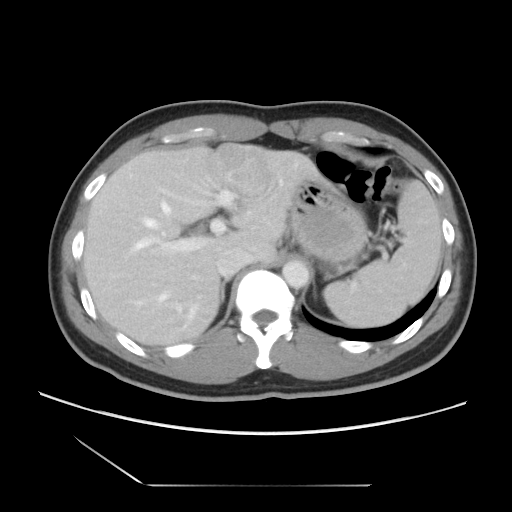

CT image; Abdomen
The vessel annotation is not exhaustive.
Hepatic vessel: x1=212 y1=220 x2=224 y2=232, x1=136 y1=242 x2=147 y2=248, x1=217 y1=190 x2=233 y2=204, x1=146 y1=220 x2=155 y2=226, x1=247 y1=211 x2=250 y2=214, x1=167 y1=239 x2=206 y2=253, x1=163 y1=204 x2=168 y2=211, x1=160 y1=296 x2=164 y2=299, x1=175 y1=303 x2=181 y2=312.
Liver tumor: x1=205 y1=144 x2=272 y2=198.